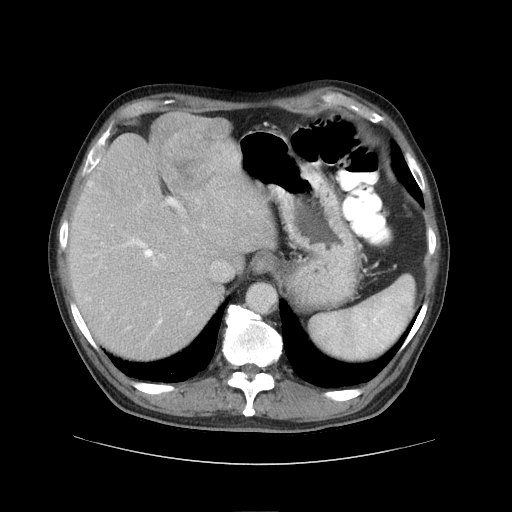

CT image. 512x512.

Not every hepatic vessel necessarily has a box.
Findings:
• hepatic vessel: (left=123, top=238, right=156, bottom=264), (left=165, top=198, right=183, bottom=211)
• liver tumor: (left=151, top=114, right=240, bottom=192)